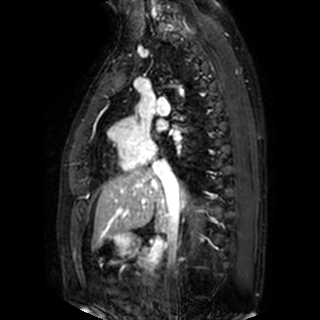 Magnetic resonance | Image size 320x320
left atrium: rect(174, 134, 182, 141); rect(156, 120, 167, 130)